Image width 466 mm; Slice 143 of 251; CT scan slice
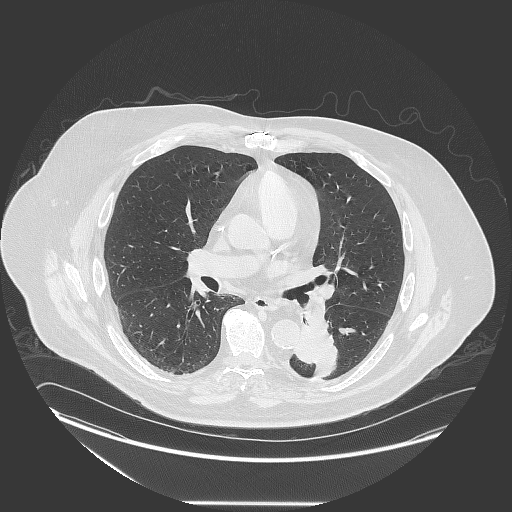 lung_tumor:
  - [292,319,341,378]